Computed tomography
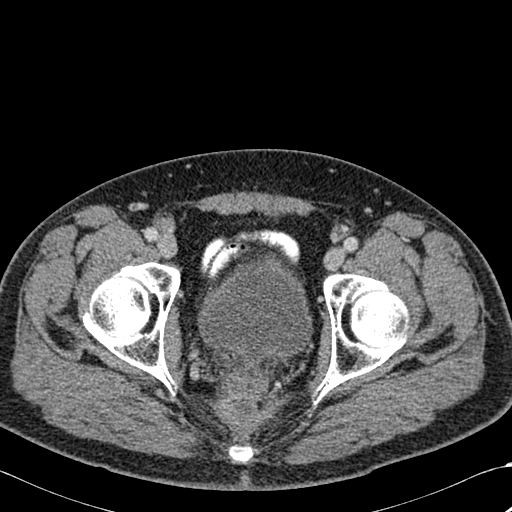
3 bone regions appear at bbox(318, 274, 407, 395); bbox(229, 447, 253, 461); bbox(83, 262, 179, 388).